FLAIR MR image.
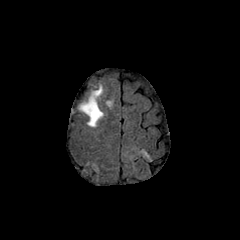
T1-weighted MR.
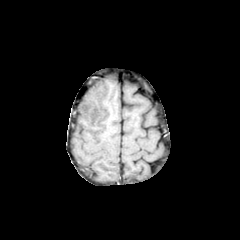
Post-contrast T1-weighted MR.
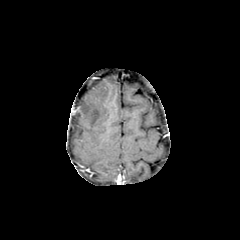
T2-weighted MR.
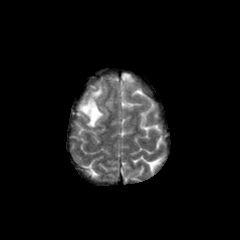
240x240 px. Head.
edema: bbox=[79, 85, 103, 127]